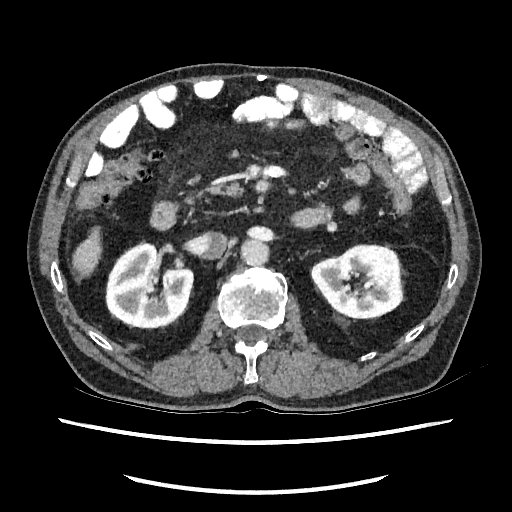
CT slice. The liver is bounded by 73,232,99,274. 2 kidney regions are bounded by 311,245,402,318; 106,242,193,327.